FLAIR MRI.
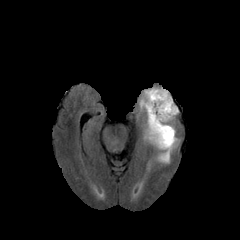
T1-weighted MR image.
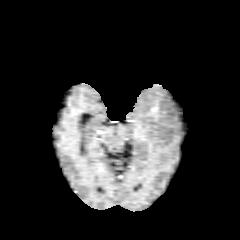
Post-contrast T1-weighted MRI.
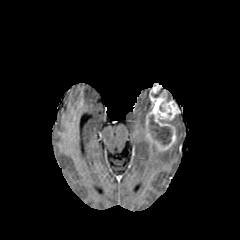
T2-weighted MR image.
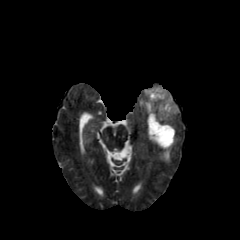
Head
Non-enhancing tumor core: bounding box box(149, 115, 172, 145).
Enhancing tumor: bounding box box(145, 85, 179, 150).
Edema: bounding box box(157, 138, 179, 163); box(138, 88, 150, 115).